Brain | Slice 122/155
FLAIR MR image.
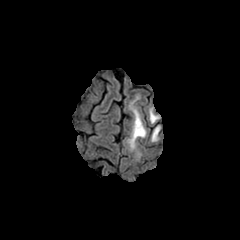
T1-weighted MR.
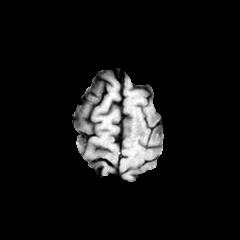
Post-contrast T1-weighted magnetic resonance.
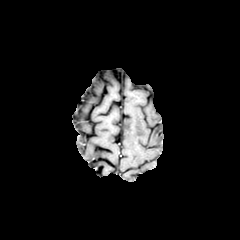
T2-weighted MRI.
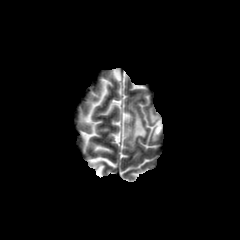
The edema appears at (x1=128, y1=107, x2=160, y2=149).